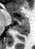

MR image.

• anterior hippocampus: {"x1": 20, "y1": 16, "x2": 28, "y2": 21}, {"x1": 12, "y1": 17, "x2": 15, "y2": 20}, {"x1": 16, "y1": 17, "x2": 18, "y2": 20}
• posterior hippocampus: {"x1": 13, "y1": 21, "x2": 29, "y2": 35}